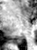 MRI. Hippocampus. The posterior hippocampus is bounded by (left=14, top=37, right=22, bottom=43).